CT slice.

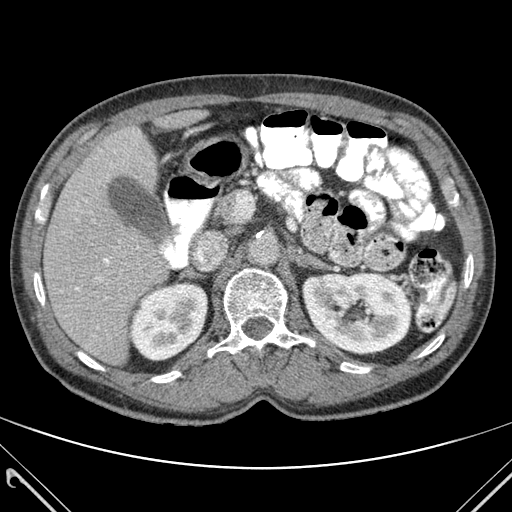

Bone at 419, 335, 443, 356; 465, 255, 473, 286; 152, 371, 180, 382; 78, 352, 103, 370; 208, 269, 314, 356; 450, 192, 458, 203; 36, 185, 47, 225; 34, 272, 44, 304; 341, 362, 369, 373.
Kidney at 303, 274, 410, 352; 132, 284, 206, 359.
Liver at 44, 127, 166, 365; 159, 110, 202, 128.